FLAIR magnetic resonance.
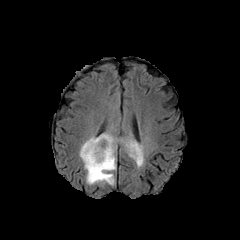
T1-weighted MRI.
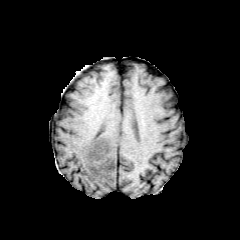
Post-contrast T1-weighted magnetic resonance.
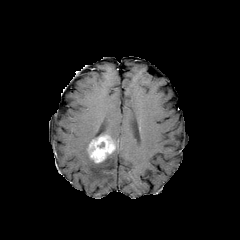
T2-weighted MR.
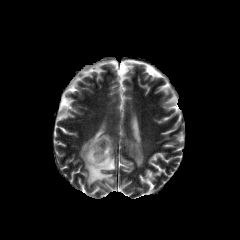
Image size 240x240
enhancing tumor: rect(87, 135, 118, 163) | edema: rect(101, 131, 144, 167); rect(79, 134, 117, 186)